FLAIR MR.
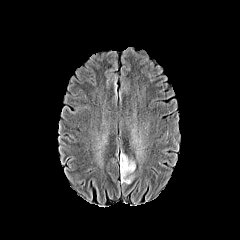
T1-weighted MR.
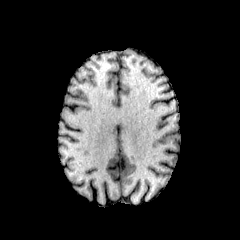
Post-contrast T1-weighted magnetic resonance.
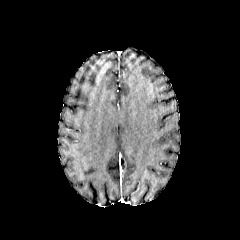
T2-weighted MR image.
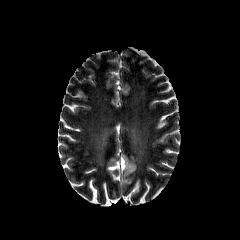
Image size 240x240, Brain
The edema is at box(120, 154, 135, 184).